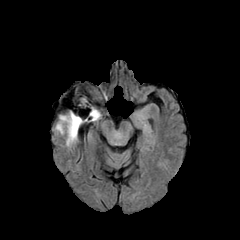
FLAIR MR image.
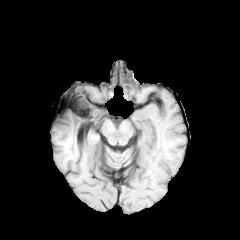
T1-weighted MRI.
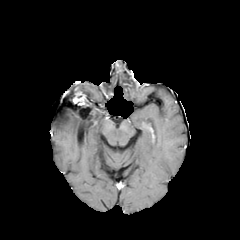
Post-contrast T1-weighted magnetic resonance.
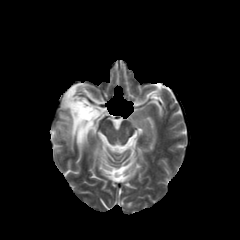
Same slice, T2-weighted magnetic resonance.
Non-enhancing tumor core: left=72, top=112, right=79, bottom=129.
Edema: left=54, top=108, right=101, bottom=147.
Enhancing tumor: left=78, top=97, right=86, bottom=105.